FLAIR MRI.
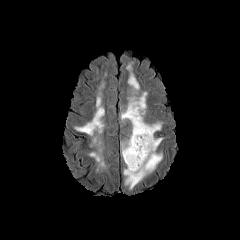
T1-weighted MRI.
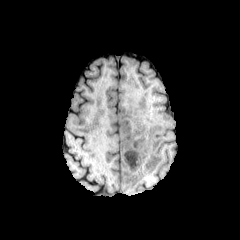
Post-contrast T1-weighted MR.
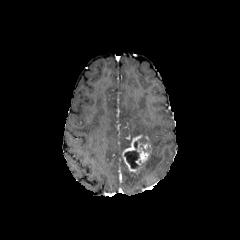
T2-weighted magnetic resonance.
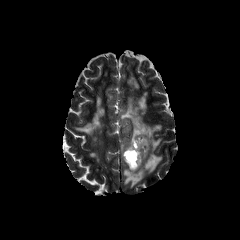
Head
non-enhancing tumor core: rect(124, 151, 139, 168); rect(133, 135, 147, 147) | edema: rect(89, 153, 104, 166); rect(128, 73, 139, 90); rect(74, 97, 104, 136); rect(121, 92, 162, 189) | enhancing tumor: rect(122, 135, 151, 171)